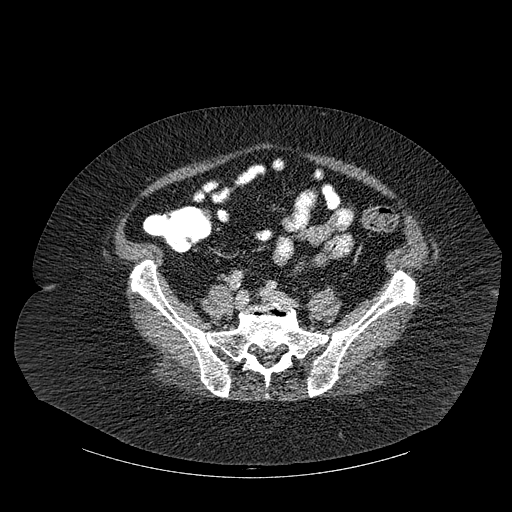
CT scan slice | 512x512
The bone appears at box=[130, 260, 414, 397].